CT

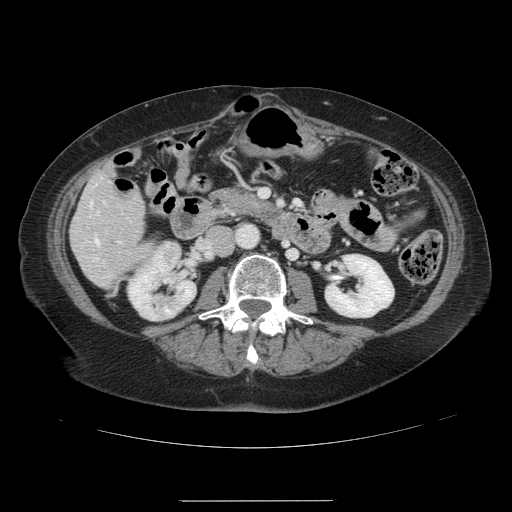 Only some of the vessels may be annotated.
5 hepatic vessel regions are bounded by box(103, 201, 104, 203); box(117, 241, 120, 241); box(108, 181, 111, 183); box(95, 238, 98, 244); box(90, 201, 91, 205).